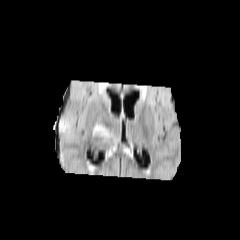
FLAIR MR.
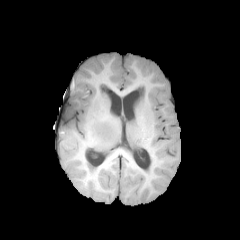
T1-weighted magnetic resonance.
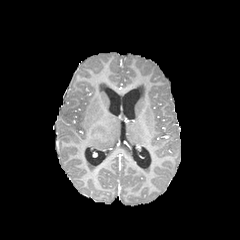
Post-contrast T1-weighted magnetic resonance.
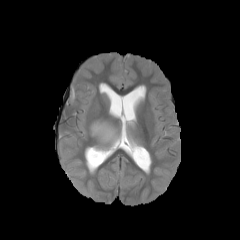
T2-weighted MR of the same slice.
Image size 240x240; Head
Segmented structures:
• edema: [95,124,116,145]
• non-enhancing tumor core: [93,121,111,140]